Field of view 438 mm wide, 0.70 mm slice spacing | Computed tomography
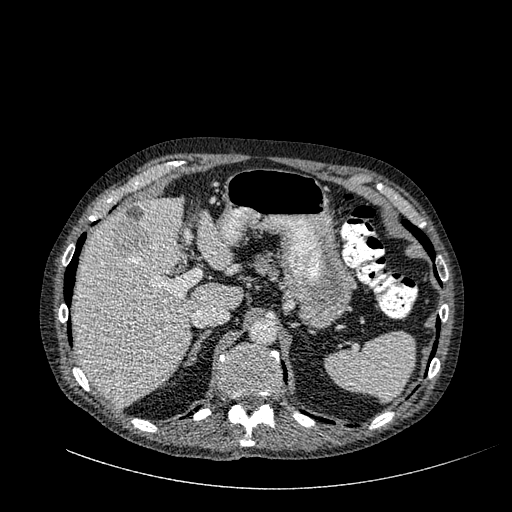 liver:
  - {"x1": 73, "y1": 196, "x2": 243, "y2": 405}
  - {"x1": 198, "y1": 212, "x2": 231, "y2": 270}
liver_lesion:
  - {"x1": 110, "y1": 206, "x2": 150, "y2": 258}